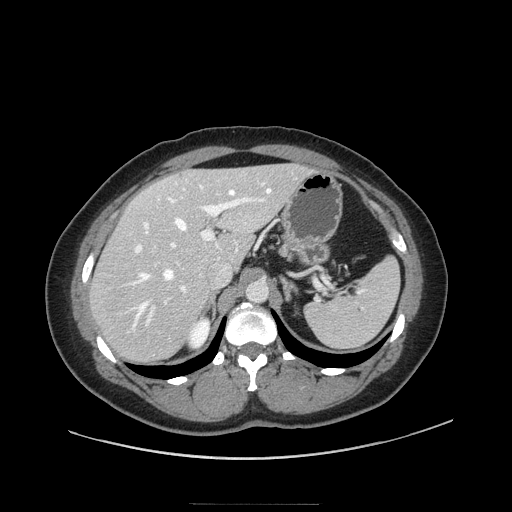
512x512 px; Abdomen; CT
Pancreas — [277,241,294,257].